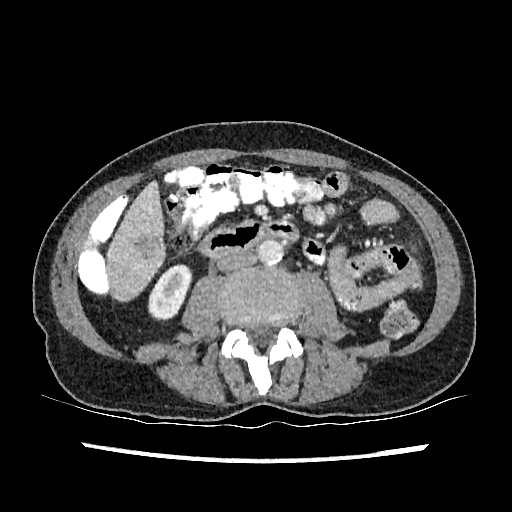 CT | 512x512
liver:
  - bbox(106, 181, 164, 300)
kidney:
  - bbox(150, 265, 190, 318)
hepatic_lesion:
  - bbox(134, 236, 152, 259)